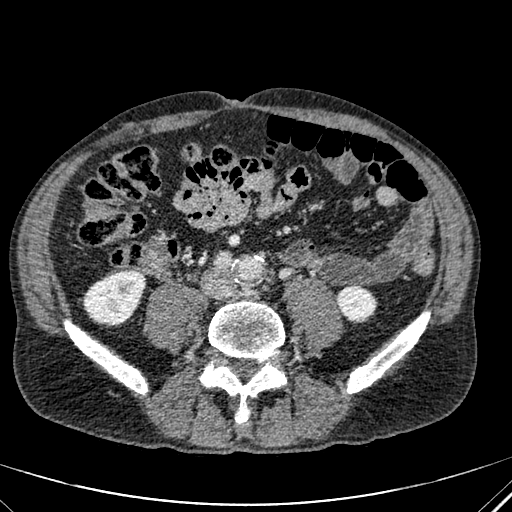
CT slice
kidney:
  - box=[338, 287, 374, 319]
  - box=[85, 271, 144, 324]